512x512, CT scan slice, Slice 12/76 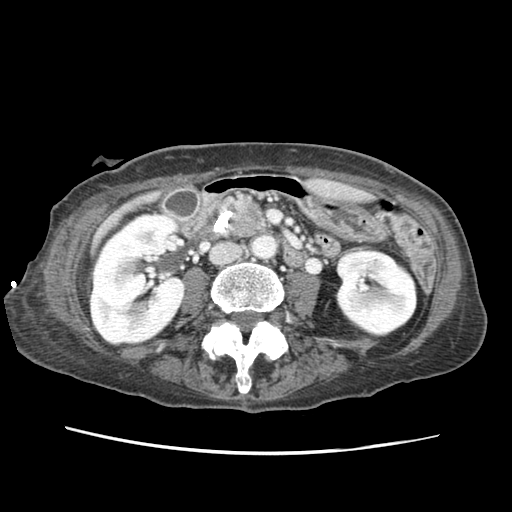
<segmentation>
  <pancreas>232,199,265,236</pancreas>
  <pancreatic_tumor>236,203,261,234</pancreatic_tumor>
</segmentation>